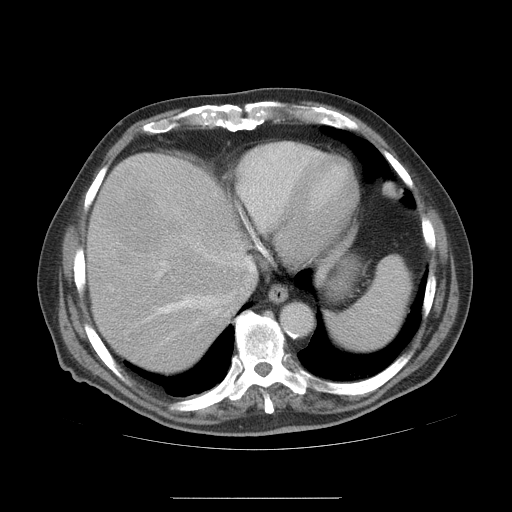
Image size 512x512, CT slice
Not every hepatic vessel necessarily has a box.
hepatic vessel: (154,262,168,277), (249,262,253,273), (238,246,242,249), (245,263,246,265), (199,317,202,320), (204,252,243,270), (145,315,153,320), (225,311,229,315), (214,309,219,314), (152,295,226,313)